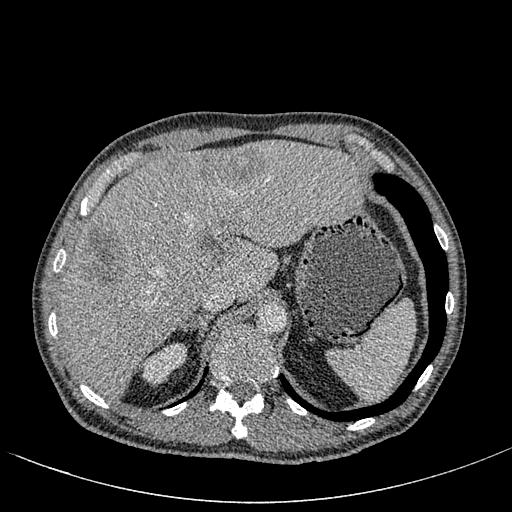 Image size 512x512 | CT
Liver = x1=58 y1=140 x2=364 y2=397.
Kidney = x1=143 y1=343 x2=186 y2=384.
Focal liver lesion = x1=201 y1=148 x2=263 y2=185, x1=80 y1=229 x2=125 y2=286, x1=169 y1=161 x2=178 y2=170, x1=200 y1=223 x2=240 y2=261.